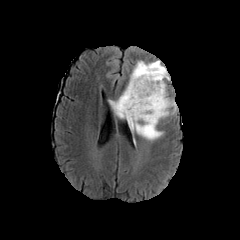
FLAIR magnetic resonance.
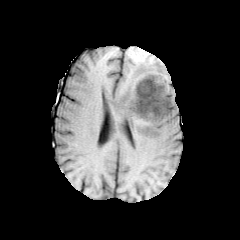
T1-weighted MRI of the same slice.
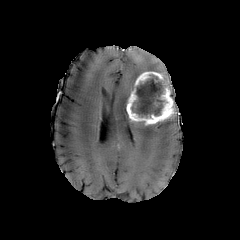
Post-contrast T1-weighted magnetic resonance.
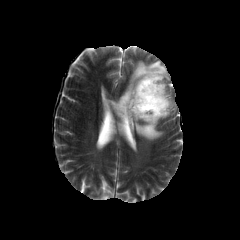
Same slice, T2-weighted MR image.
Brain
<segmentation>
  <enhancing_tumor>126:83:175:125, 135:70:163:86</enhancing_tumor>
  <non-enhancing_tumor_core>131:74:163:115</non-enhancing_tumor_core>
  <edema>107:59:170:141</edema>
</segmentation>